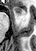

MRI slice. Hippocampus. Anterior hippocampus: 13,6,27,17.